Computed tomography. 512x512 px. Slice 141/588. 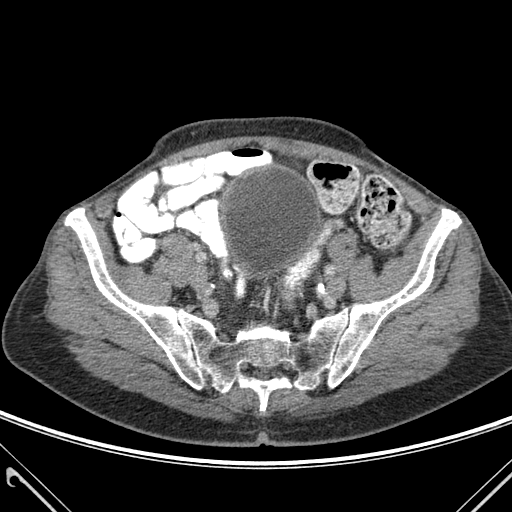 Bone at [x1=239, y1=376, x2=291, y2=410], [x1=65, y1=208, x2=461, y2=392].